FLAIR MRI.
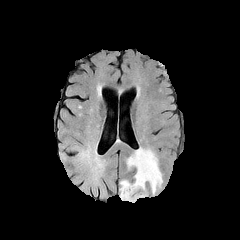
T1-weighted magnetic resonance.
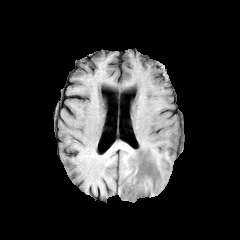
Post-contrast T1-weighted MRI.
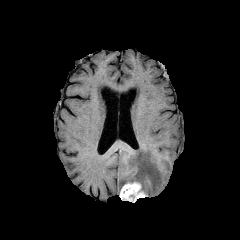
T2-weighted MR.
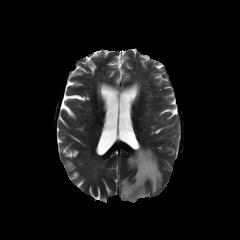
Head
Enhancing tumor = (x1=120, y1=181, x2=147, y2=202).
Edema = (x1=127, y1=147, x2=162, y2=194).